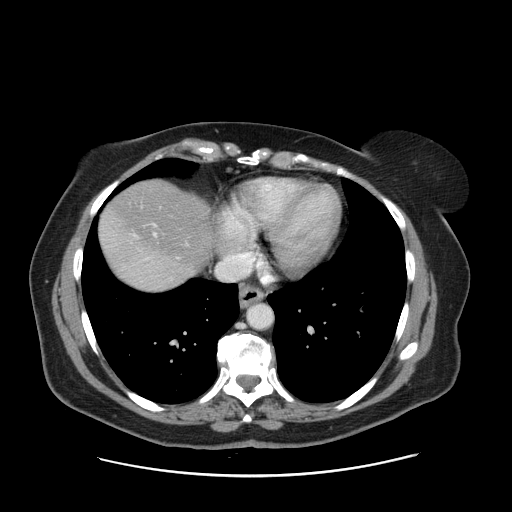
Computed tomography
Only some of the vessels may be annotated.
The hepatic vessel is located at bbox=[154, 224, 155, 225].